FLAIR MR.
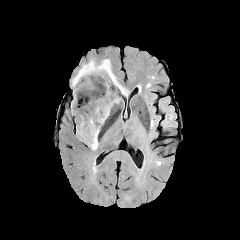
T1-weighted MR.
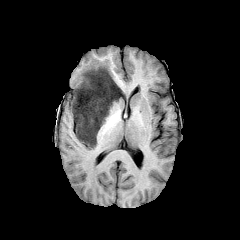
Post-contrast T1-weighted MR.
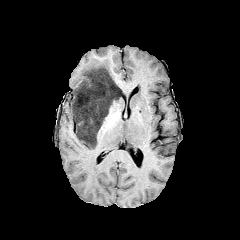
T2-weighted MR image.
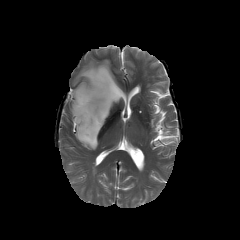
non-enhancing tumor core: (x1=72, y1=67, x2=125, y2=148) | edema: (x1=72, y1=59, x2=113, y2=86), (x1=82, y1=82, x2=103, y2=95)